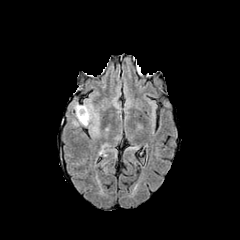
FLAIR magnetic resonance.
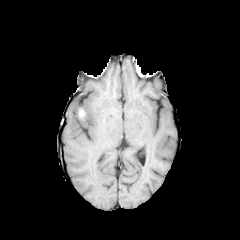
T1-weighted magnetic resonance.
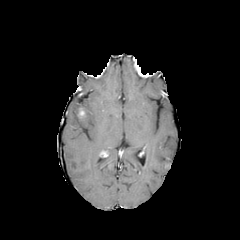
Same slice, post-contrast T1-weighted MRI.
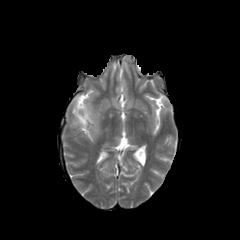
T2-weighted MR image.
Brain, 240x240
Edema: bounding box <bbox>73, 103, 91, 126</bbox>.
Non-enhancing tumor core: bounding box <bbox>77, 108, 86, 119</bbox>.